Liver | CT | Image size 512x512
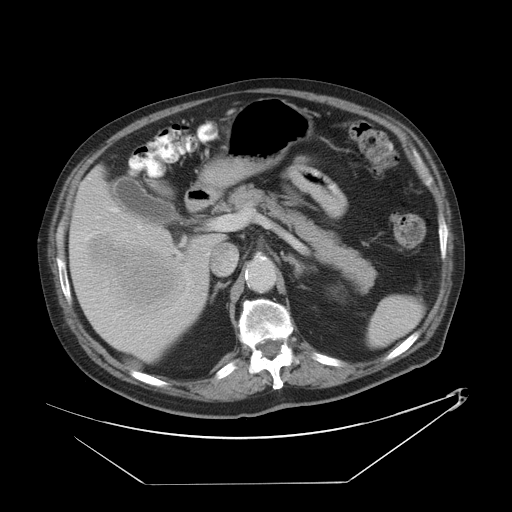

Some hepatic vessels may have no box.
Segmented structures:
- hepatic vessel: {"x1": 73, "y1": 232, "x2": 78, "y2": 233}, {"x1": 93, "y1": 232, "x2": 97, "y2": 233}, {"x1": 181, "y1": 267, "x2": 184, "y2": 267}, {"x1": 173, "y1": 249, "x2": 180, "y2": 257}, {"x1": 109, "y1": 208, "x2": 118, "y2": 211}, {"x1": 85, "y1": 234, "x2": 92, "y2": 239}, {"x1": 187, "y1": 263, "x2": 189, "y2": 265}, {"x1": 137, "y1": 224, "x2": 140, "y2": 229}
- liver tumor: {"x1": 89, "y1": 234, "x2": 181, "y2": 303}